Magnetic resonance, Medial temporal lobe, Slice 19/31
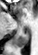 - posterior hippocampus: [x1=14, y1=30, x2=29, y2=47]